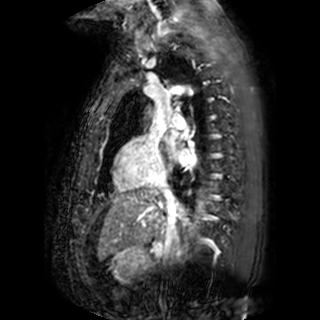
Heart, MR image
left_atrium:
  - region(164, 130, 176, 144)
  - region(166, 148, 192, 162)